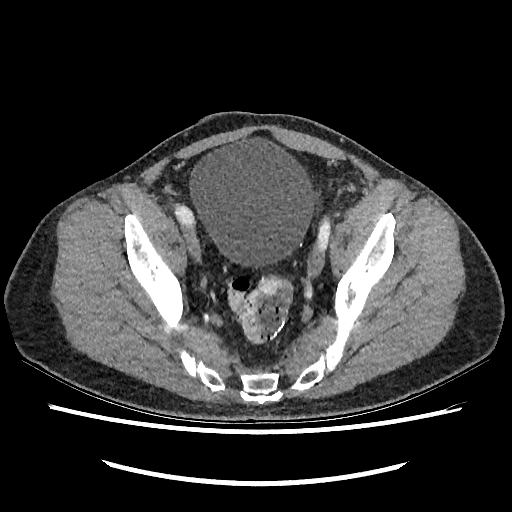
Computed tomography, Image size 512x512
Urinary bladder: rect(189, 135, 314, 268).